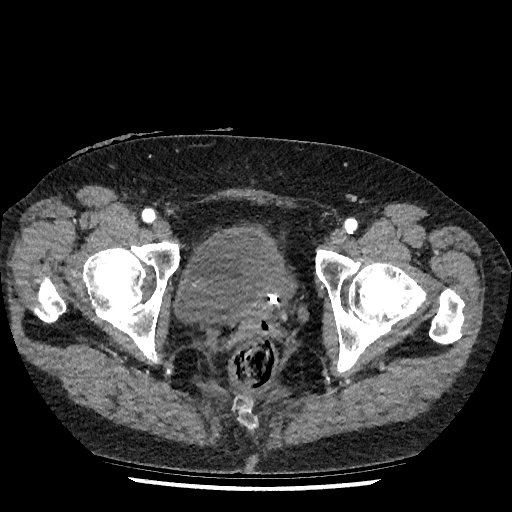

512x512 px, CT slice

Urinary bladder: [173,223,296,329].